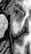
Medial temporal lobe; MRI; 31x54 px

Anterior hippocampus = (11, 6, 23, 23).